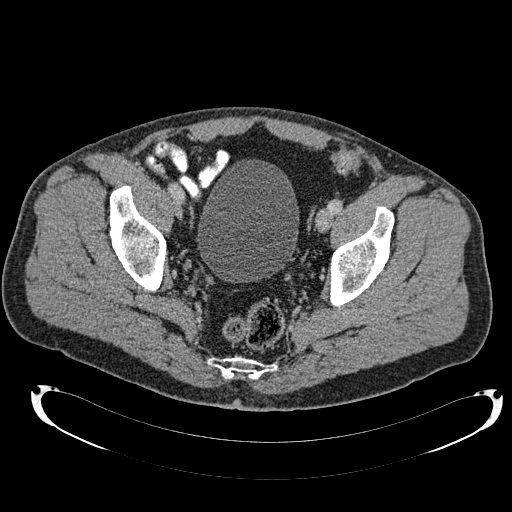
CT scan slice
Urinary bladder: x1=196 y1=159 x2=299 y2=282.